Image size 240x240; Field of view 240x240 mm; Head; Slice 62/155
FLAIR MRI.
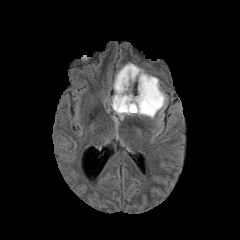
T1-weighted MRI.
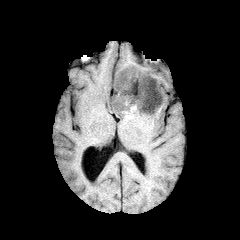
Post-contrast T1-weighted magnetic resonance.
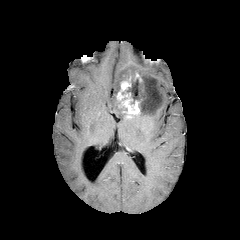
T2-weighted MRI.
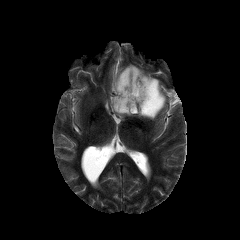
Enhancing tumor = (x1=116, y1=77, x2=140, y2=113).
Non-enhancing tumor core = (x1=114, y1=100, x2=124, y2=112), (x1=121, y1=70, x2=156, y2=113).
Edema = (x1=109, y1=63, x2=168, y2=127).